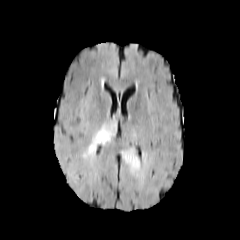
FLAIR MRI.
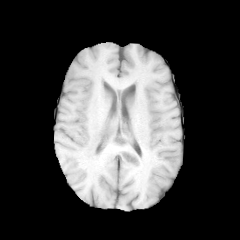
T1-weighted MR.
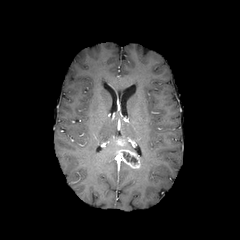
Same slice, post-contrast T1-weighted MR image.
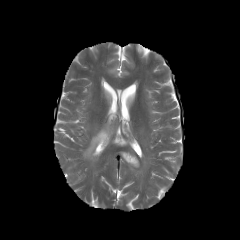
T2-weighted magnetic resonance.
Head
The edema is bounded by (83, 124, 114, 157). The non-enhancing tumor core lies within (122, 151, 137, 165). 2 enhancing tumor regions are bounded by (115, 138, 126, 145), (118, 148, 141, 168).